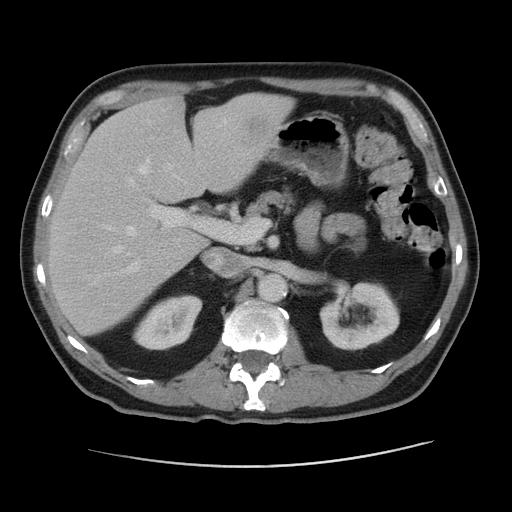

CT scan slice
The hepatic lesion is at bbox=[247, 117, 271, 134]. The liver is bounded by bbox=[48, 95, 287, 334]. 2 kidney regions are located at bbox=[320, 282, 399, 350]; bbox=[136, 296, 200, 348].